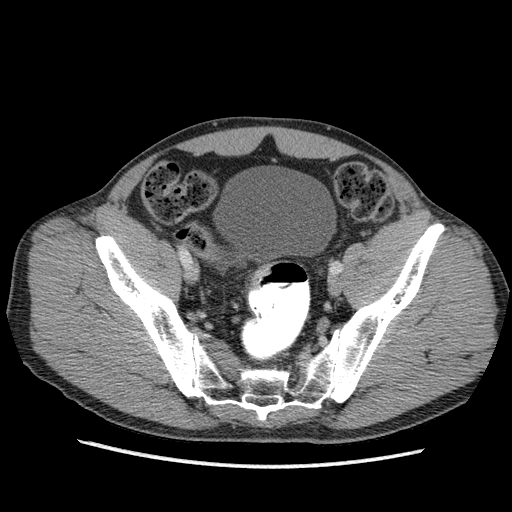
CT scan slice; Pelvis

* urinary bladder: 213,166,336,261